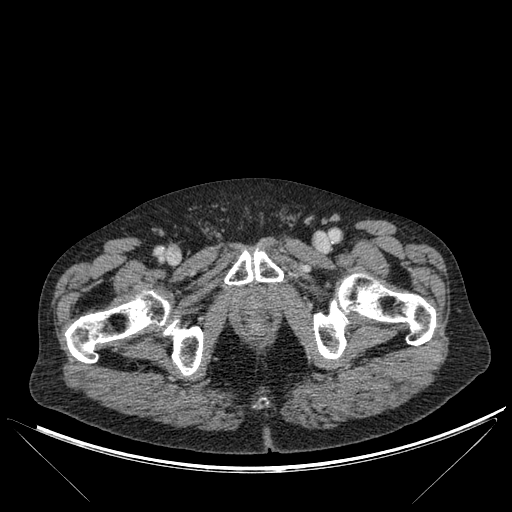

Computed tomography
Annotated regions:
- bone: rect(64, 291, 203, 375); rect(313, 273, 436, 359); rect(224, 248, 283, 285)